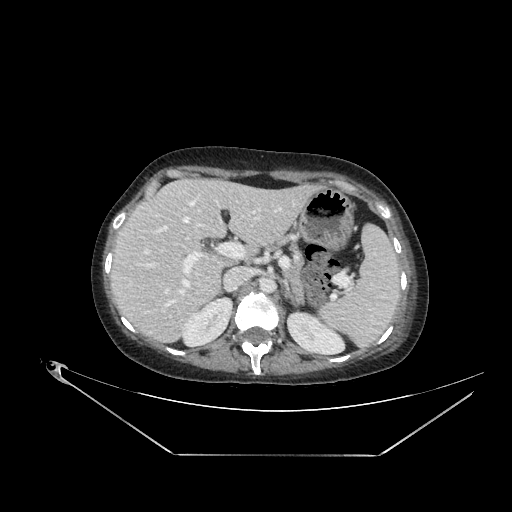

CT slice.
2 kidney regions are located at [x1=288, y1=313, x2=344, y2=354], [x1=182, y1=298, x2=231, y2=345]. The liver is at [x1=111, y1=181, x2=320, y2=345].